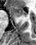

Magnetic resonance. 36x45. anterior_hippocampus:
  - 11,6,26,16